FLAIR magnetic resonance.
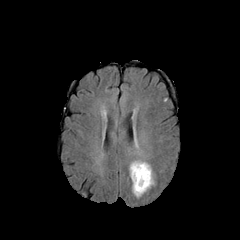
T1-weighted MRI.
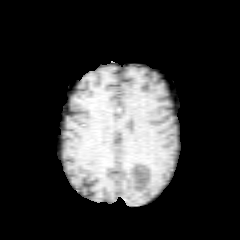
Post-contrast T1-weighted MRI.
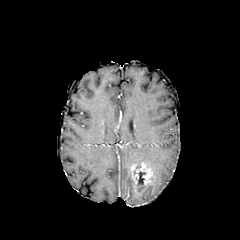
T2-weighted magnetic resonance.
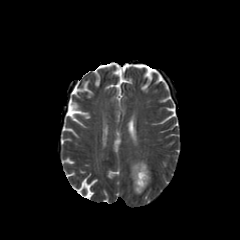
{
  "enhancing_tumor": [
    "(135,163,149,185)"
  ],
  "non-enhancing_tumor_core": [
    "(138,172,144,185)"
  ],
  "edema": [
    "(130,160,153,196)"
  ]
}